Head; Field of view 240 mm wide, 1.00 mm slice spacing
FLAIR MRI.
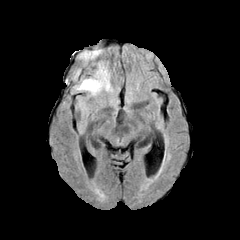
T1-weighted MRI.
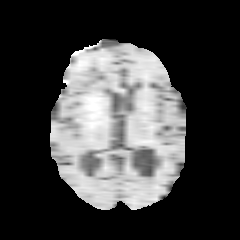
Post-contrast T1-weighted MR image.
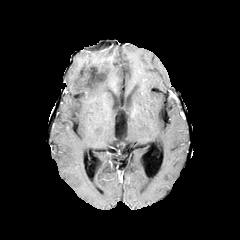
T2-weighted MRI.
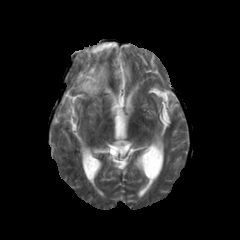
The edema is at x1=73 y1=63 x2=116 y2=106.